FLAIR MR image.
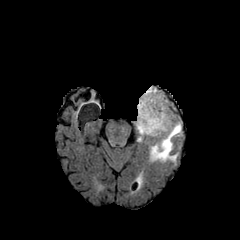
T1-weighted magnetic resonance.
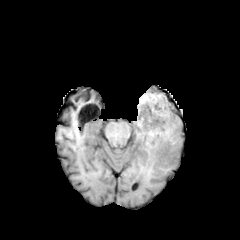
Post-contrast T1-weighted MRI.
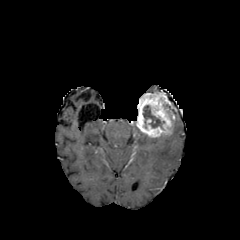
T2-weighted MRI.
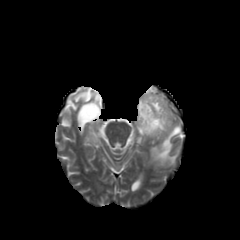
Image size 240x240; Brain
Enhancing tumor = box(136, 89, 176, 136).
Non-enhancing tumor core = box(143, 105, 163, 129).
Edema = box(149, 121, 182, 165); box(136, 173, 143, 188); box(136, 127, 145, 143).